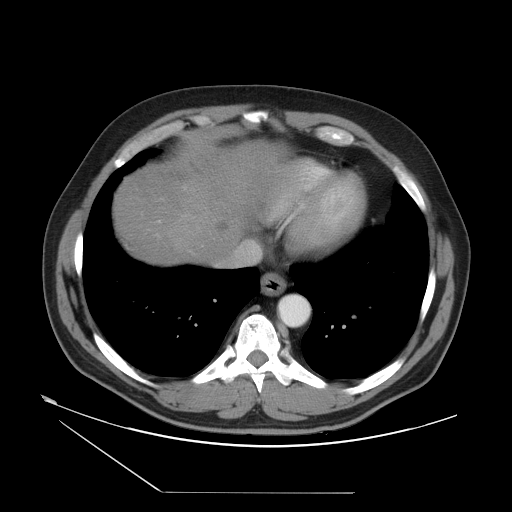

Image size 512x512. CT scan slice.
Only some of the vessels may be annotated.
Liver tumor: (218, 224, 229, 231), (231, 185, 255, 215).
Hepatic vessel: (157, 221, 159, 222), (304, 182, 315, 188), (274, 196, 287, 214).